FLAIR magnetic resonance.
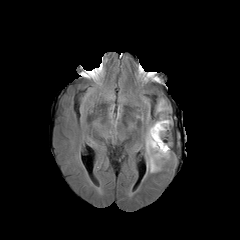
T1-weighted MR image.
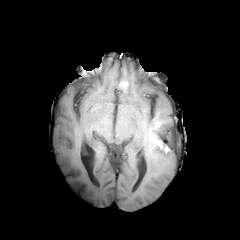
Post-contrast T1-weighted MR image.
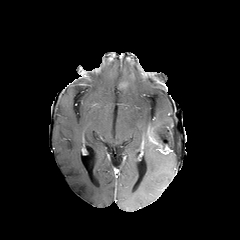
T2-weighted magnetic resonance.
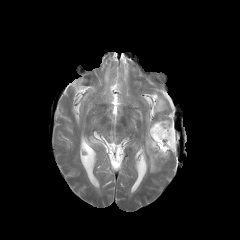
Head.
• enhancing tumor: 148, 130, 169, 154
• edema: 103, 86, 114, 101; 141, 99, 173, 173; 108, 104, 116, 125
• non-enhancing tumor core: 154, 124, 172, 151